Slice index 89
FLAIR MRI.
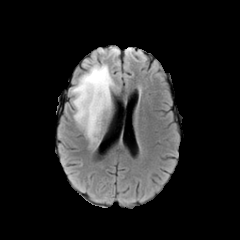
T1-weighted MRI.
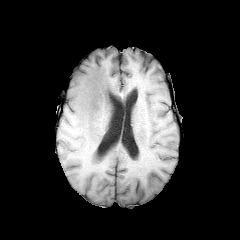
Post-contrast T1-weighted MR image.
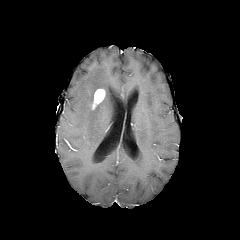
T2-weighted MR image.
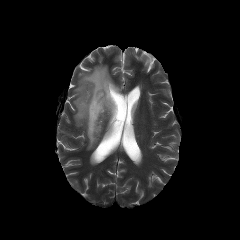
The enhancing tumor lies within region(92, 89, 105, 109). The edema is located at region(71, 64, 119, 146). The non-enhancing tumor core is bounded by region(104, 87, 115, 99).